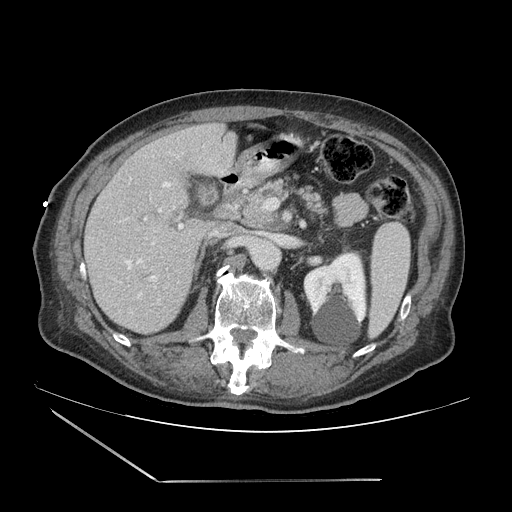

CT slice; Abdomen

* pancreas: 248, 180, 289, 225; 296, 186, 326, 218